CT image; Image size 512x512
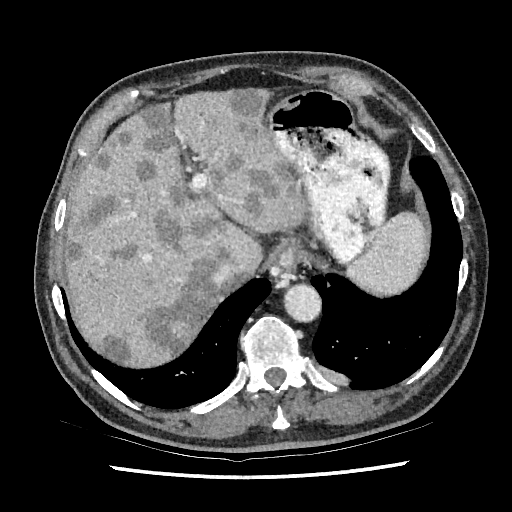
liver:
  - x1=65 y1=88 x2=305 y2=364
liver_lesion:
  - x1=94 y1=131 x2=132 y2=170
  - x1=78 y1=196 x2=118 y2=230
  - x1=242 y1=160 x2=292 y2=219
  - x1=135 y1=160 x2=155 y2=182
  - x1=66 y1=233 x2=82 y2=261
  - x1=230 y1=90 x2=267 y2=134
  - x1=140 y1=270 x2=153 y2=283
  - x1=155 y1=209 x2=229 y2=256
  - x1=168 y1=184 x2=187 y2=205
  - x1=144 y1=243 x2=232 y2=355
  - x1=97 y1=335 x2=129 y2=362
  - x1=109 y1=243 x2=137 y2=263
  - x1=140 y1=104 x2=176 y2=152
  - x1=215 y1=152 x2=243 y2=181